CT scan slice | Image width 400 mm | Image size 512x512 | Slice index 454

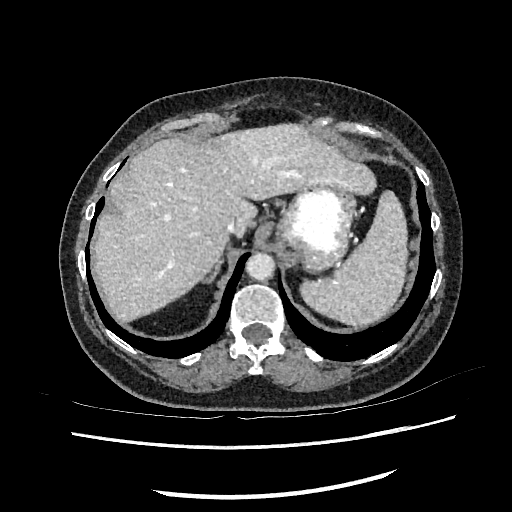

<segmentation>
  <liver>(93, 123, 374, 320)</liver>
</segmentation>